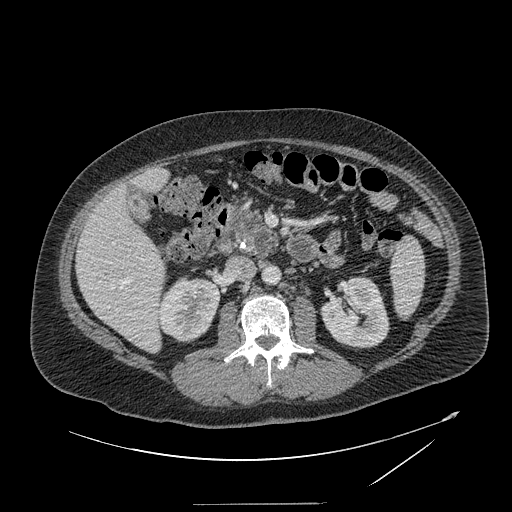
Abdomen, Computed tomography
<segmentation>
  <pancreas>(233, 208, 279, 256)</pancreas>
</segmentation>